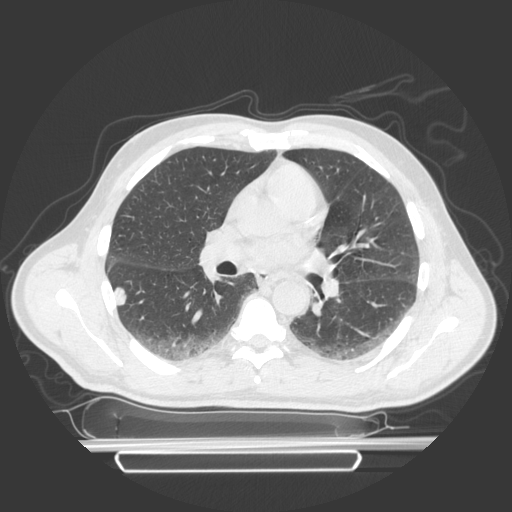
CT slice; Chest; 512x512 px
Lung tumor: bounding box box(115, 287, 125, 304).